Brain.
FLAIR MR.
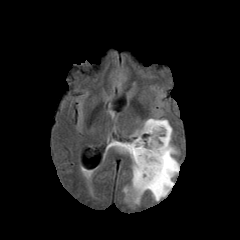
T1-weighted magnetic resonance.
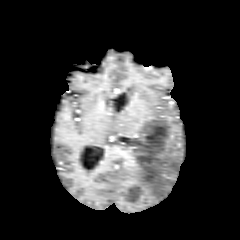
Post-contrast T1-weighted magnetic resonance.
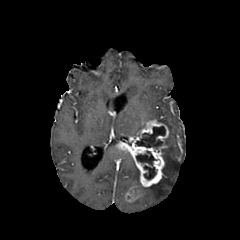
T2-weighted MR image.
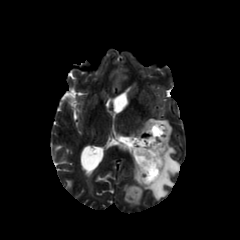
Edema: box=[142, 119, 179, 201]; box=[132, 160, 138, 183].
Enhancing tumor: box=[124, 184, 142, 202]; box=[116, 119, 169, 187].
Non-enhancing tumor core: box=[136, 126, 165, 147]; box=[136, 152, 155, 179].